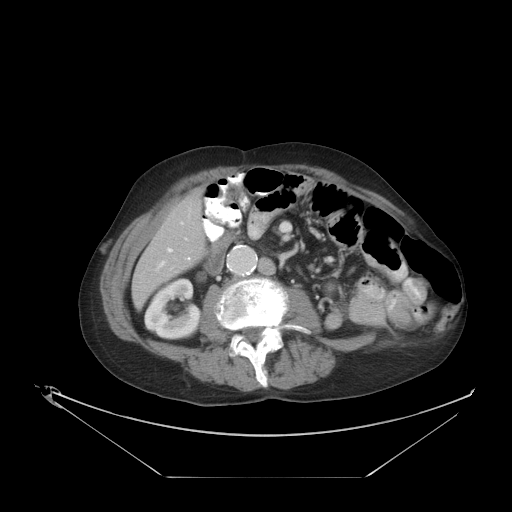
CT

colon_tumor:
  - 225:183:242:201